CT. Field of view 438 mm wide, 5.00 mm slice spacing. Slice index 27.

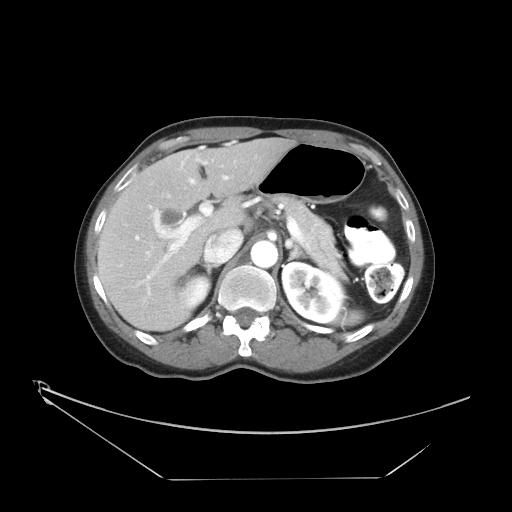
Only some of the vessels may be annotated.
hepatic_vessel:
  - (204,230,242,254)
  - (222,176,227,179)
  - (147,287,150,294)
  - (152,210,200,261)
  - (138,281,142,284)
  - (196,157,206,164)
  - (146,251,150,255)
  - (189,178,194,183)
  - (181,162,184,169)
  - (200,203,211,215)
  - (149,205,151,207)
  - (135,236,138,239)
  - (167,195,169,197)
  - (147,273,152,279)